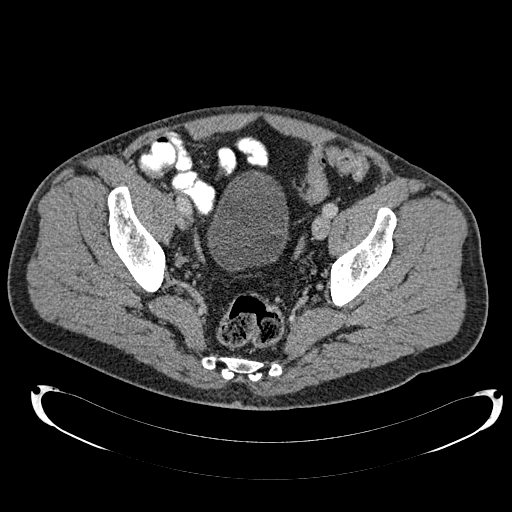
CT | Image size 512x512 | Pelvis

The urinary bladder is bounded by <bbox>207, 170, 288, 271</bbox>.